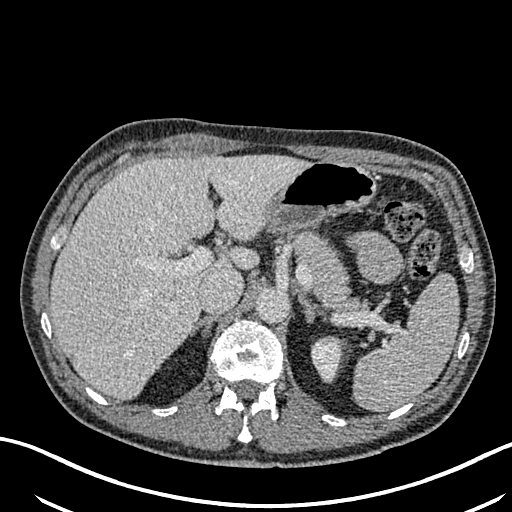 CT scan slice | 512x512 px
kidney:
  - x1=312, y1=341, x2=339, y2=378
liver:
  - x1=50, y1=155, x2=307, y2=398